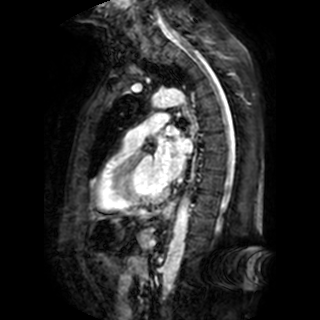
MR; Cardiac
The left atrium is at {"x1": 155, "y1": 127, "x2": 192, "y2": 181}.